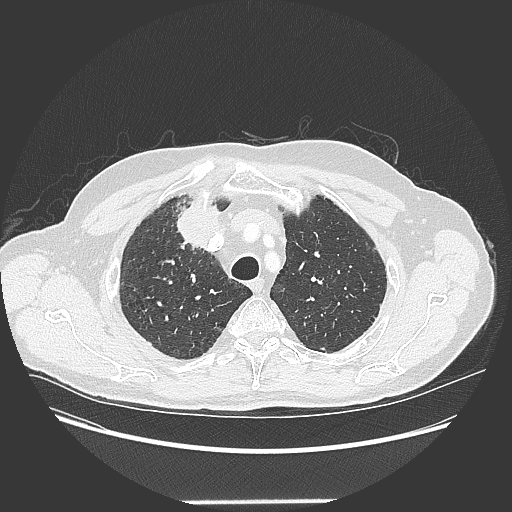
CT slice; Image size 512x512

lung_tumor:
  - (left=177, top=193, right=217, bottom=248)